Slice index 38 | Abdomen | CT 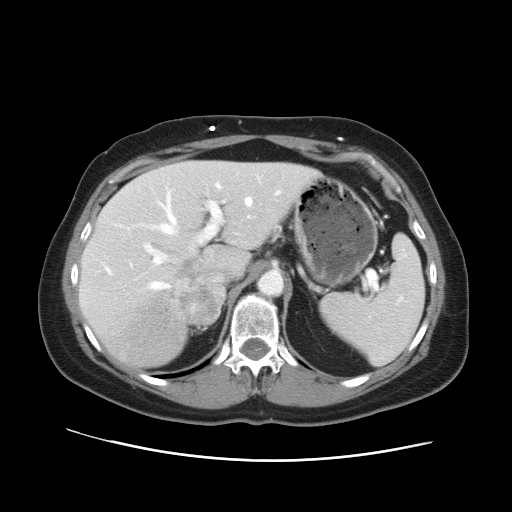

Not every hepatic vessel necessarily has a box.
The liver tumor appears at [x1=162, y1=257, x2=218, y2=321]. 9 hepatic vessel regions are bounded by [x1=257, y1=175, x2=259, y2=181], [x1=247, y1=215, x2=250, y2=217], [x1=196, y1=200, x2=222, y2=243], [x1=112, y1=187, x2=177, y2=235], [x1=155, y1=259, x2=158, y2=262], [x1=154, y1=282, x2=167, y2=288], [x1=243, y1=197, x2=253, y2=206], [x1=143, y1=242, x2=168, y2=261], [x1=190, y1=245, x2=192, y2=249].